Slice index 56. Computed tomography. Abdomen.
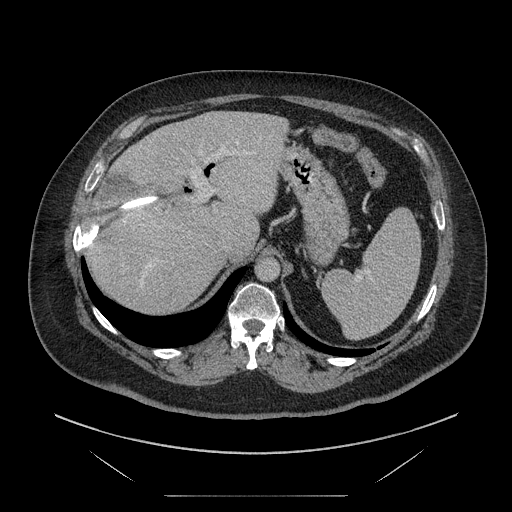
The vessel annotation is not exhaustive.
Findings:
* liver tumor: [x1=92, y1=173, x2=171, y2=226]
* hepatic vessel: [x1=185, y1=165, x2=215, y2=202], [x1=192, y1=211, x2=193, y2=212], [x1=242, y1=150, x2=247, y2=154], [x1=201, y1=145, x2=239, y2=163]